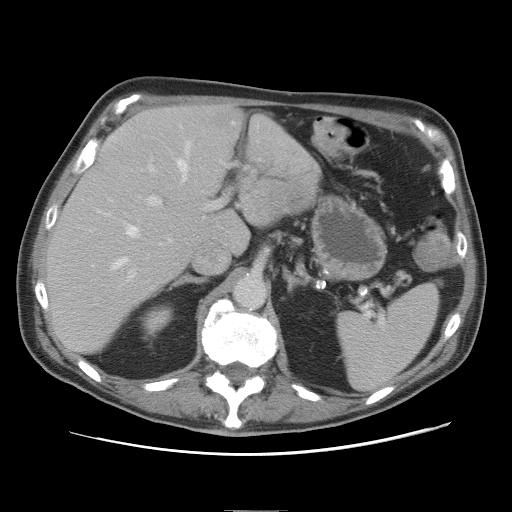
CT slice | 512x512 px
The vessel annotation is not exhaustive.
Hepatic vessel = l=150, t=167, r=153, b=171; l=169, t=239, r=171, b=241; l=178, t=160, r=187, b=173; l=114, t=258, r=126, b=268; l=130, t=271, r=134, b=278; l=226, t=164, r=231, b=166; l=149, t=197, r=161, b=205; l=127, t=226, r=138, b=236; l=244, t=165, r=248, b=169; l=211, t=199, r=224, b=208; l=183, t=175, r=187, b=181; l=186, t=142, r=190, b=150.
Liver tumor = l=287, t=195, r=297, b=207.